MRI; Field of view 34x47 mm
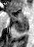

{
  "anterior_hippocampus": [
    {"x1": 7, "y1": 12, "x2": 27, "y2": 21}
  ],
  "posterior_hippocampus": [
    {"x1": 14, "y1": 22, "x2": 27, "y2": 32}
  ]
}